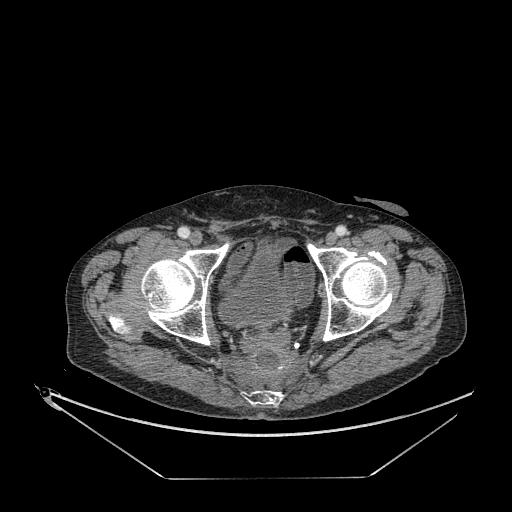 CT image. 512x512. Pelvis. urinary bladder: (218,239,290,325)